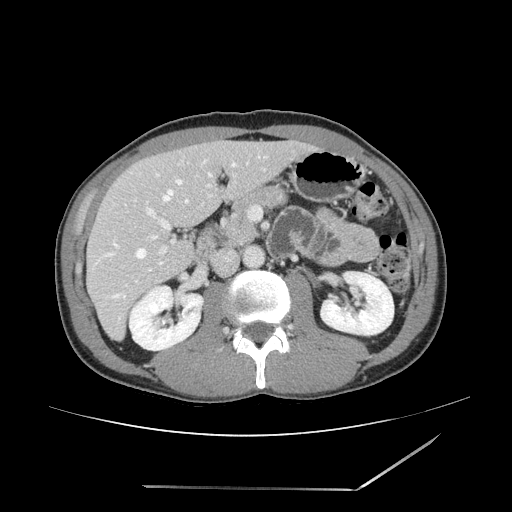

CT slice
Findings:
- pancreas: (227, 185, 287, 244)